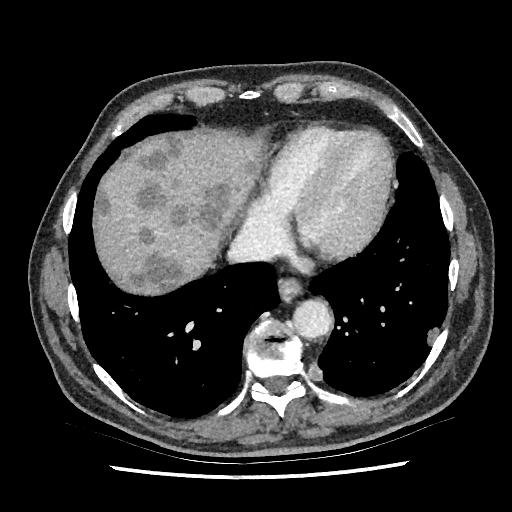
512x512, CT slice
Liver lesion = bbox(221, 221, 233, 240); bbox(244, 159, 259, 177); bbox(93, 189, 112, 223); bbox(113, 252, 184, 292); bbox(138, 226, 154, 245); bbox(117, 147, 136, 164); bbox(137, 180, 167, 211); bbox(169, 176, 181, 187); bbox(137, 133, 185, 169); bbox(170, 206, 187, 226); bbox(192, 178, 231, 231).
Liver = bbox(129, 284, 162, 294); bbox(95, 131, 265, 284).